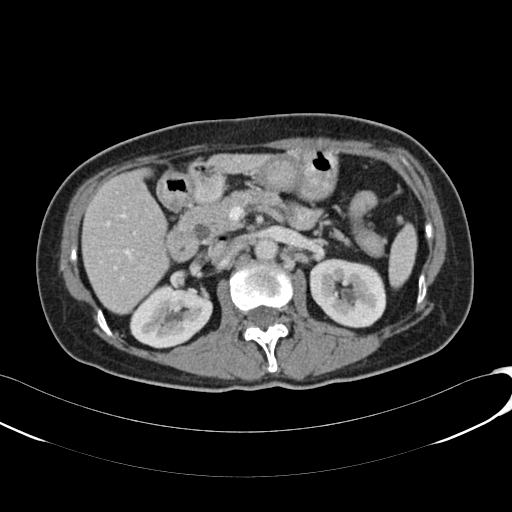
Computed tomography, Liver
Liver — region(210, 154, 267, 172); region(82, 170, 168, 312).
Kidney — region(311, 260, 384, 326); region(131, 287, 211, 347).